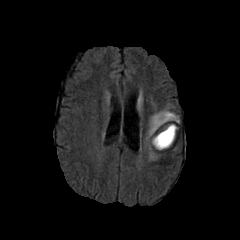
FLAIR MR.
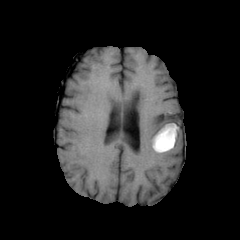
Same slice, T1-weighted magnetic resonance.
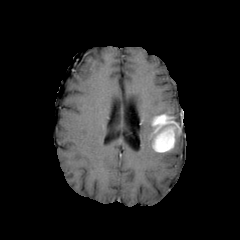
Post-contrast T1-weighted magnetic resonance.
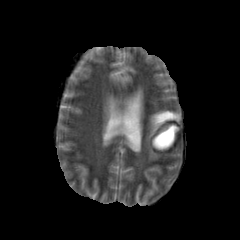
T2-weighted MR.
Brain.
2 edema regions appear at [144,104,177,160], [137,92,143,115]. The non-enhancing tumor core lies within [156,121,174,133]. The enhancing tumor appears at [151,113,177,151].